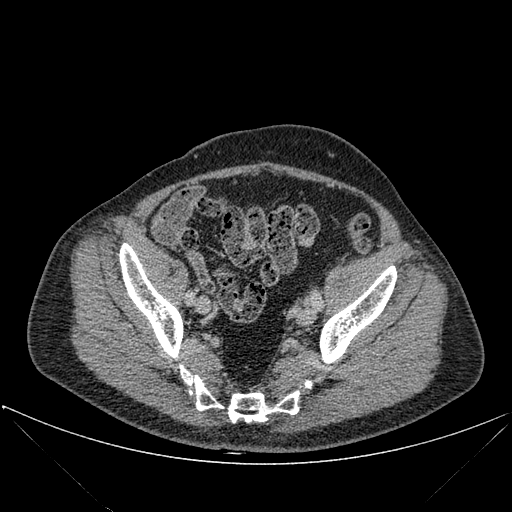
CT slice
Bone: 119,243,182,358; 320,266,396,363; 228,390,299,422; 179,364,223,410.